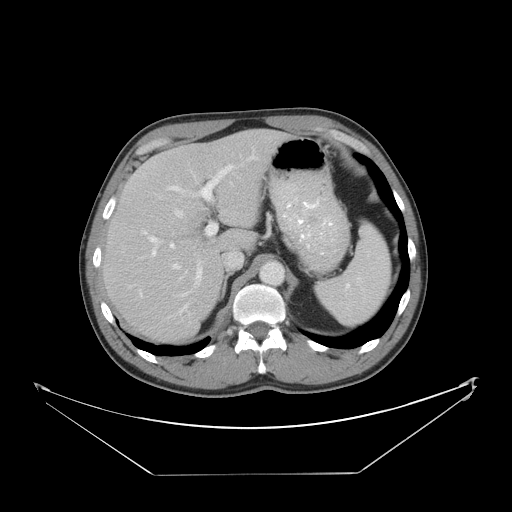 CT slice; 512x512 px; Abdomen

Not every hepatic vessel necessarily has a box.
Principal 15 of 16 hepatic vessel regions: box(175, 210, 182, 217); box(173, 264, 180, 268); box(141, 231, 146, 233); box(194, 260, 202, 286); box(170, 316, 174, 317); box(170, 243, 174, 248); box(180, 292, 188, 296); box(198, 164, 232, 199); box(149, 236, 158, 245); box(139, 291, 142, 296); box(179, 304, 187, 313); box(152, 247, 156, 256); box(129, 285, 134, 287); box(222, 211, 224, 213); box(167, 186, 182, 191).